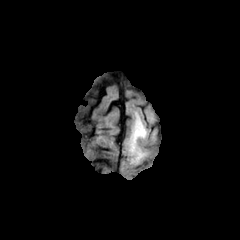
FLAIR MR.
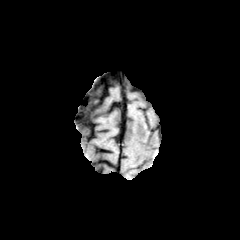
T1-weighted magnetic resonance.
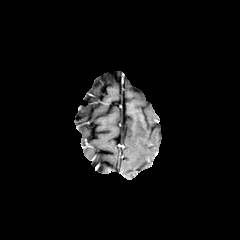
Post-contrast T1-weighted MR image.
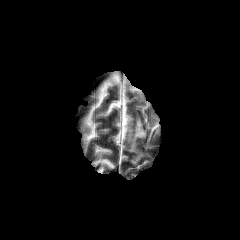
T2-weighted MR image.
Head
Findings:
- edema: {"x1": 126, "y1": 110, "x2": 155, "y2": 163}